CT, Slice index 266

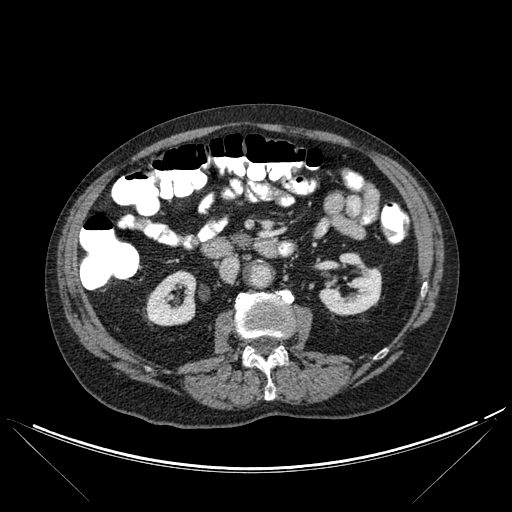

bone: (243, 346, 287, 399), (235, 290, 293, 339) | kidney: (147, 271, 195, 325), (320, 253, 381, 314)